Field of view 367 mm wide, 5.00 mm slice spacing | CT scan slice 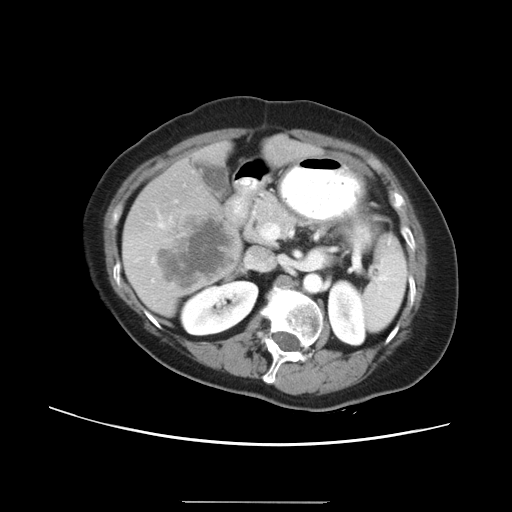

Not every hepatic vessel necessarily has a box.
Hepatic vessel: bounding box <box>152,279,154,281</box>.
Liver tumor: bounding box <box>157,216,232,287</box>.